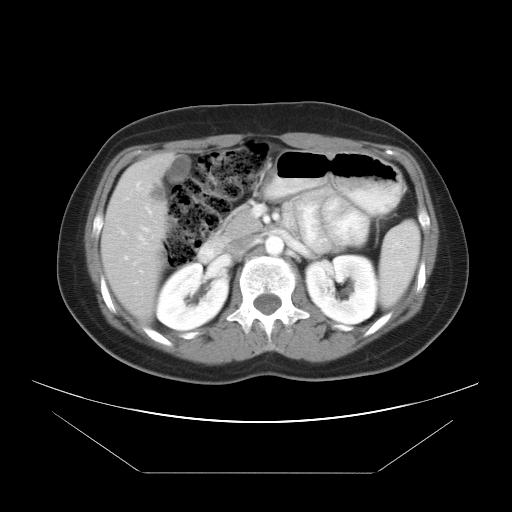 CT slice.
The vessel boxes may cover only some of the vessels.
Liver tumor: box(146, 179, 166, 203).
Hepatic vessel: box(124, 255, 128, 259); box(138, 226, 149, 244); box(145, 205, 151, 215).